FLAIR magnetic resonance.
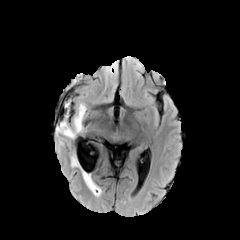
T1-weighted MRI.
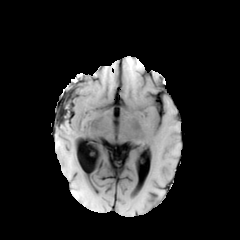
Post-contrast T1-weighted MRI.
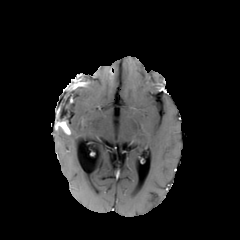
T2-weighted magnetic resonance.
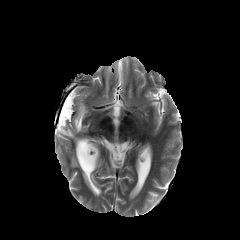
240x240
Enhancing tumor: bounding box [56, 120, 69, 133].
Edema: bounding box [56, 101, 86, 139], [71, 156, 79, 167], [82, 170, 101, 195].